Slice 48/155. 240x240.
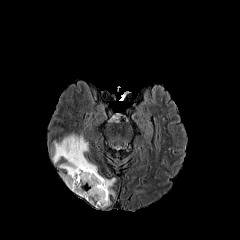
FLAIR magnetic resonance.
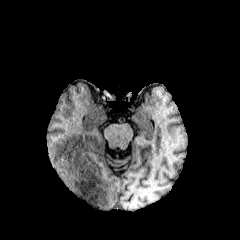
T1-weighted MR.
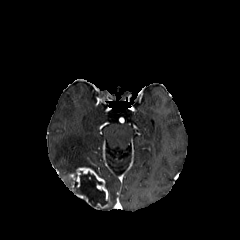
Post-contrast T1-weighted MR image.
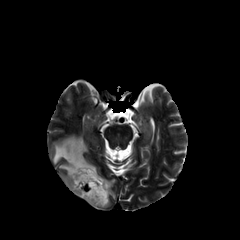
T2-weighted MR.
Findings:
* non-enhancing tumor core: l=69, t=171, r=109, b=209
* enhancing tumor: l=62, t=166, r=109, b=201
* edema: l=50, t=134, r=100, b=176; l=104, t=178, r=115, b=188